Slice index 33 | Field of view 411x411 mm | CT image

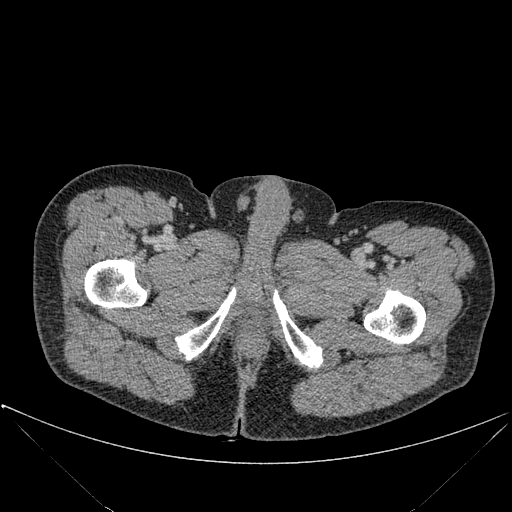

bone:
  - left=175, top=288, right=235, bottom=359
  - left=364, top=290, right=425, bottom=343
  - left=84, top=259, right=146, bottom=308
  - left=273, top=290, right=322, bottom=367